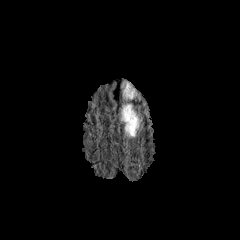
FLAIR MR.
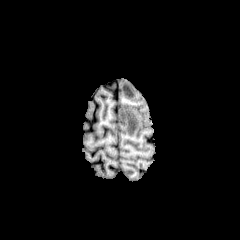
Same slice, T1-weighted MR image.
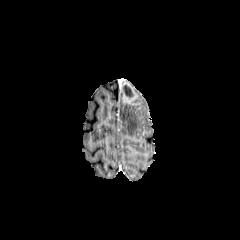
Post-contrast T1-weighted magnetic resonance.
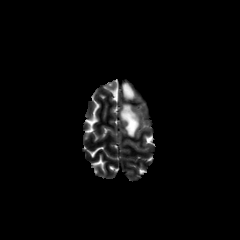
T2-weighted MR of the same slice.
Head; Image size 240x240
non-enhancing_tumor_core:
  - 123, 85, 134, 96
edema:
  - 121, 104, 141, 137
enhancing_tumor:
  - 122, 81, 139, 102